CT; Slice 190/343 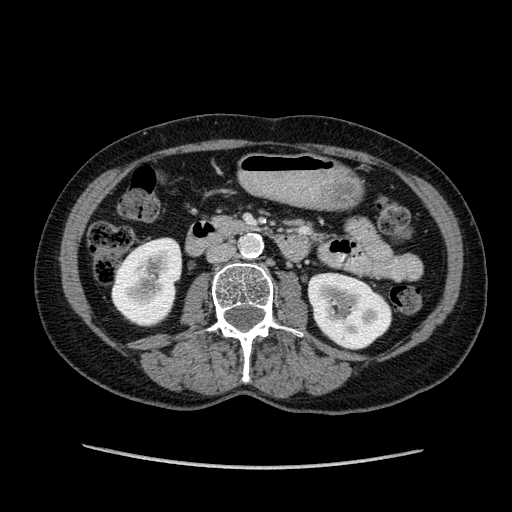
Kidney = x1=112, y1=239, x2=180, y2=324; x1=308, y1=274, x2=390, y2=348.